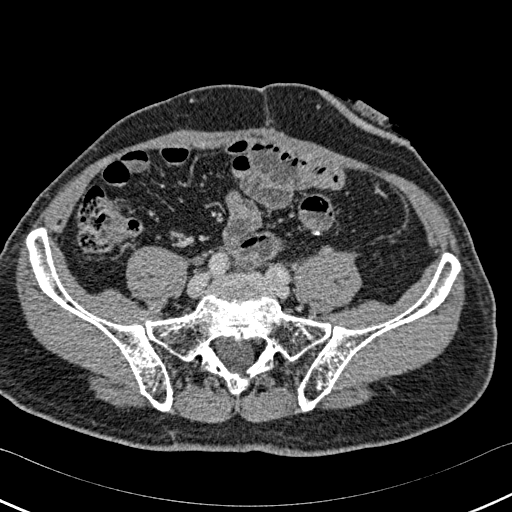
CT image.

• bone: {"x1": 27, "y1": 228, "x2": 460, "y2": 411}